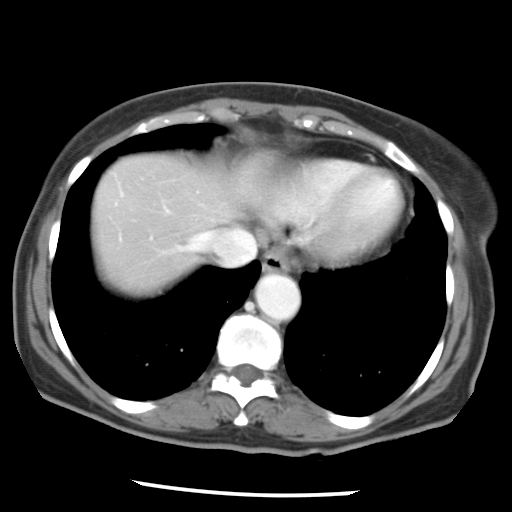
CT scan slice, Abdomen

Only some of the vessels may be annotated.
Annotated regions:
• hepatic vessel: (176,228,255,264), (120,192,122,196), (201,204,214,221), (166,209,167,211)